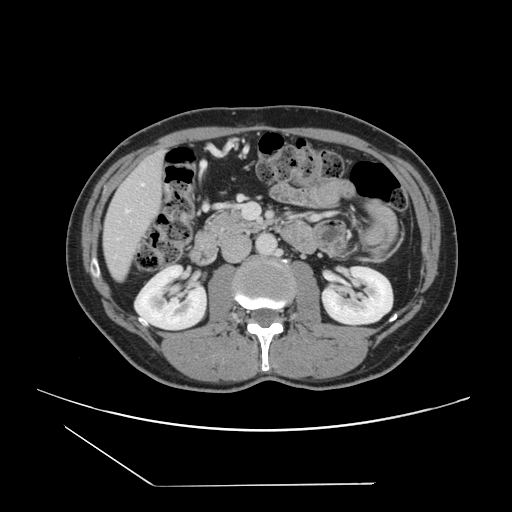
CT scan slice; Image size 512x512
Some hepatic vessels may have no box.
<segmentation>
  <hepatic_vessel>141:184:143:185</hepatic_vessel>
</segmentation>